Image width 429 mm, CT
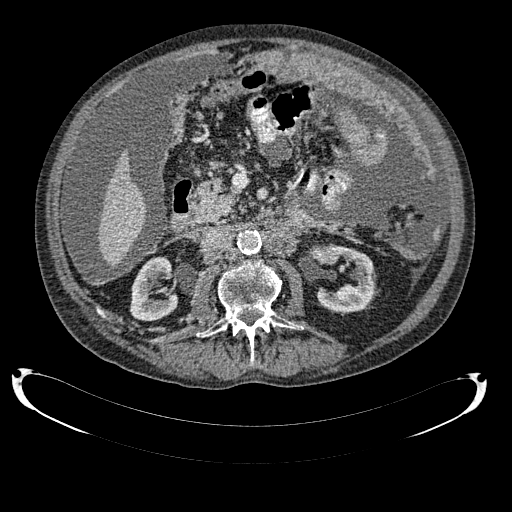 Kidney: (left=314, top=245, right=374, bottom=312), (left=130, top=257, right=177, bottom=320).
Liver: (left=98, top=151, right=145, bottom=266).